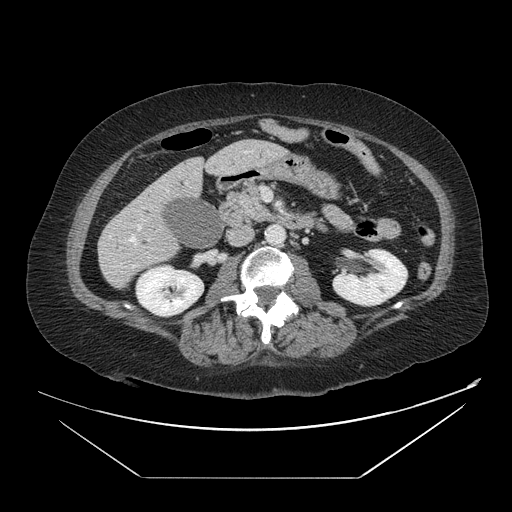
512x512 px. CT. Pancreatic tumor: x1=247, y1=203, x2=253, y2=211.
Pancreas: x1=229, y1=184, x2=274, y2=222.